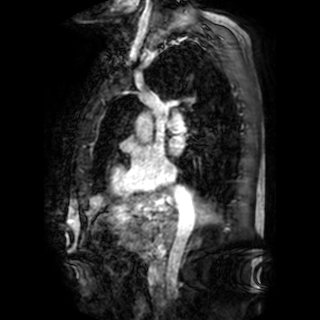

Heart; MRI
Left atrium: bounding box <box>169,136,184,153</box>.